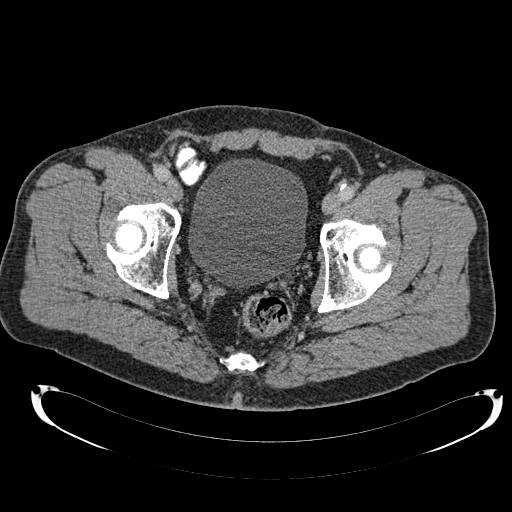

Computed tomography
Urinary bladder: bounding box <box>188,158,307,287</box>.